FLAIR MRI.
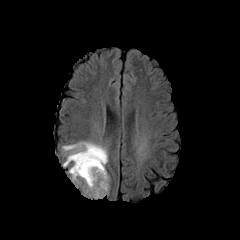
T1-weighted MR image.
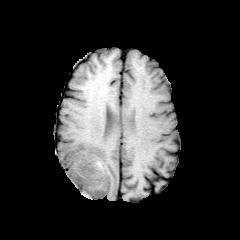
Post-contrast T1-weighted magnetic resonance.
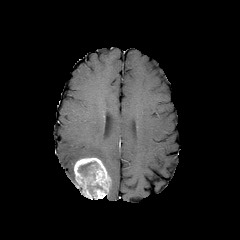
T2-weighted MR image.
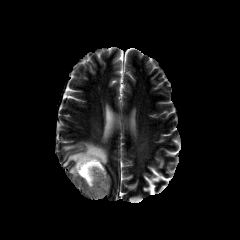
edema: rect(62, 141, 108, 181) | non-enhancing tumor core: rect(78, 162, 97, 174) | enhancing tumor: rect(73, 157, 110, 199)